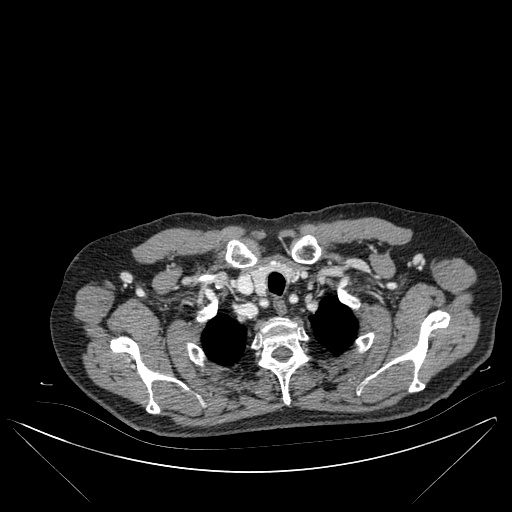
Computed tomography. 512x512 px. Chest.

{"lung": ["(268,280,282,294)", "(201,315,245,365)", "(309,297,357,354)"], "bone": ["(338,283,357,308)", "(225,240,256,267)", "(198,290,217,321)", "(203,275,215,280)", "(187,343,204,364)", "(369,311,449,391)", "(292,235,321,263)", "(110,337,187,413)", "(356,333,374,351)", "(252,317,308,404)"]}